FLAIR MR image.
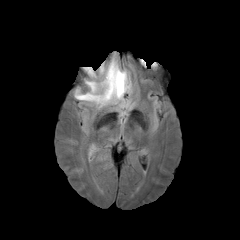
T1-weighted magnetic resonance.
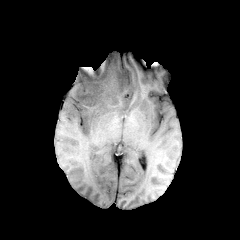
Post-contrast T1-weighted MRI.
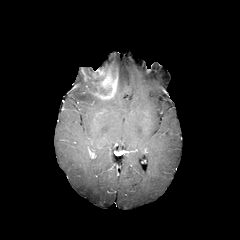
T2-weighted MR image.
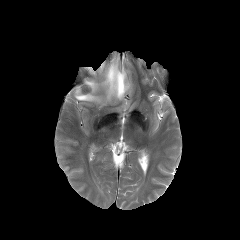
240x240 px | Brain
The edema appears at 73:62:134:117. 2 non-enhancing tumor core regions are located at 79:67:110:95, 99:54:120:81. The enhancing tumor is located at 94:68:117:100.